512x512 | Computed tomography
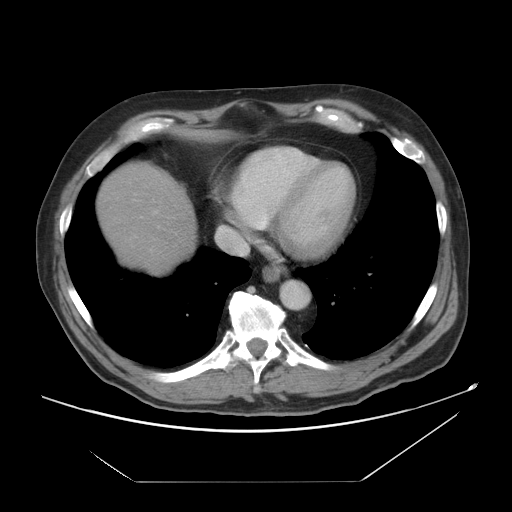
Liver: [97, 162, 195, 274].